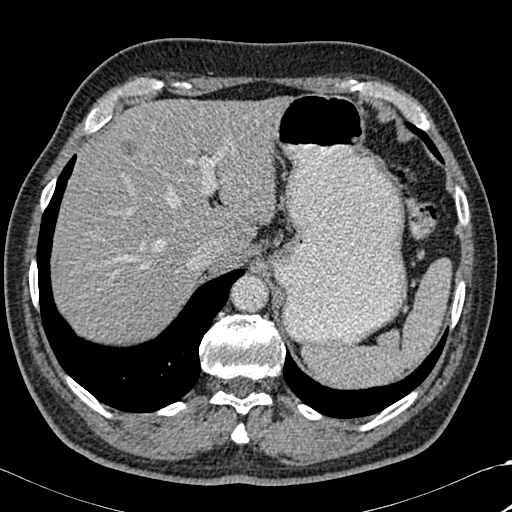 CT image; 512x512
- bone: bbox=[451, 282, 464, 325]; bbox=[158, 402, 184, 415]; bbox=[199, 314, 285, 413]; bbox=[66, 377, 109, 416]; bbox=[298, 404, 321, 419]; bbox=[351, 81, 428, 129]; bbox=[85, 105, 111, 131]; bbox=[29, 261, 38, 304]; bbox=[40, 179, 55, 208]; bbox=[136, 80, 162, 93]; bbox=[456, 187, 468, 224]; bbox=[231, 424, 248, 443]; bbox=[361, 392, 416, 430]
- liver: bbox=[51, 98, 287, 343]; bbox=[215, 254, 235, 265]
- liver lesion: bbox=[121, 139, 138, 154]
- lung: bbox=[283, 329, 447, 418]; bbox=[405, 122, 443, 162]; bbox=[37, 155, 244, 412]